Image width 438 mm; Slice index 23; CT slice; 512x512 px
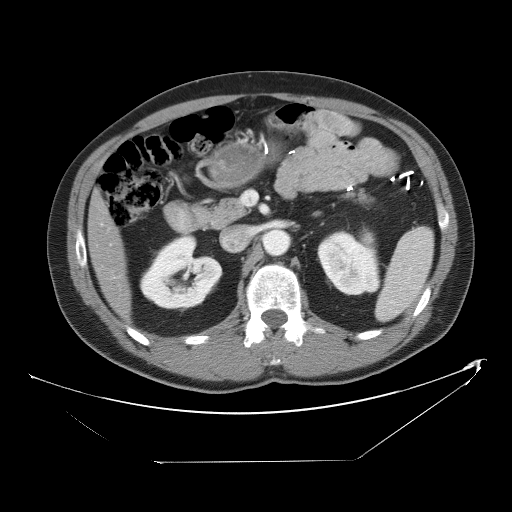
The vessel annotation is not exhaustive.
<segmentation>
  <hepatic_vessel>l=111, t=278, r=114, b=278; l=115, t=276, r=118, b=277</hepatic_vessel>
</segmentation>